Slice 79 of 155 | Brain
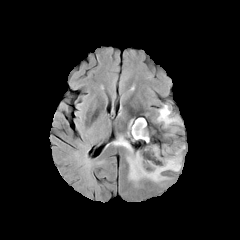
FLAIR MRI.
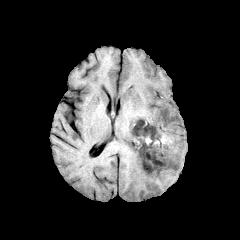
T1-weighted magnetic resonance of the same slice.
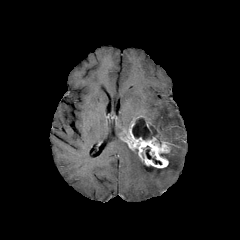
Post-contrast T1-weighted magnetic resonance.
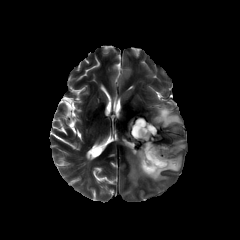
T2-weighted MR.
Findings:
• edema: (left=112, top=136, right=185, bottom=183), (left=155, top=103, right=182, bottom=127)
• enhancing tumor: (left=128, top=120, right=169, bottom=167)
• non-enhancing tumor core: (left=145, top=146, right=161, bottom=164), (left=132, top=118, right=155, bottom=140), (left=141, top=159, right=162, bottom=171)